CT, Field of view 474x474 mm
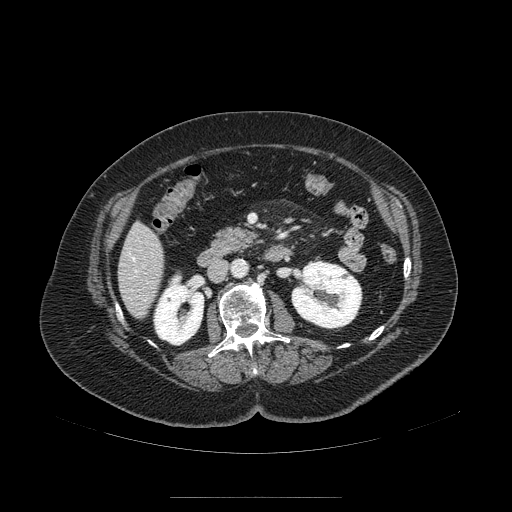
The pancreas lies within (213,224,256,256).